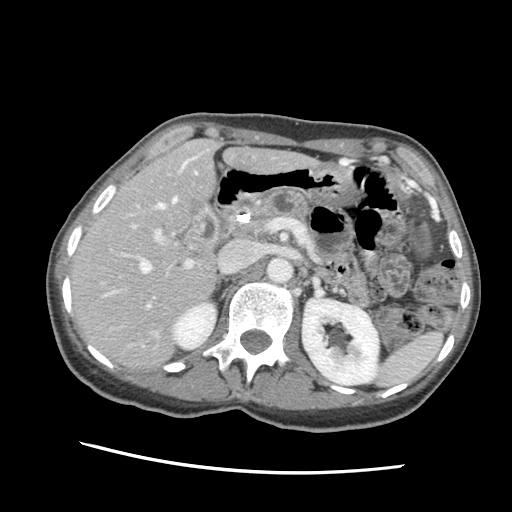 CT image
The pancreas lies within box(234, 191, 308, 237).